CT slice. Thorax. 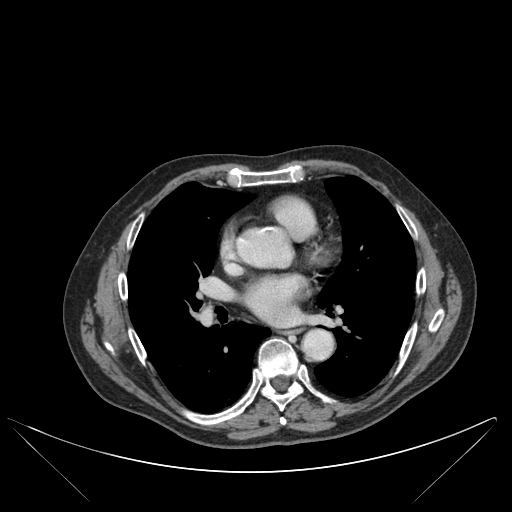

{
  "bone": [
    "bbox=[127, 215, 142, 246]",
    "bbox=[416, 269, 425, 293]",
    "bbox=[398, 324, 416, 370]",
    "bbox=[184, 339, 332, 424]",
    "bbox=[400, 209, 415, 232]",
    "bbox=[118, 273, 127, 299]",
    "bbox=[429, 309, 443, 331]",
    "bbox=[128, 329, 145, 363]",
    "bbox=[230, 167, 298, 185]"
  ],
  "lung": [
    "bbox=[314, 176, 415, 396]",
    "bbox=[128, 182, 270, 413]"
  ]
}